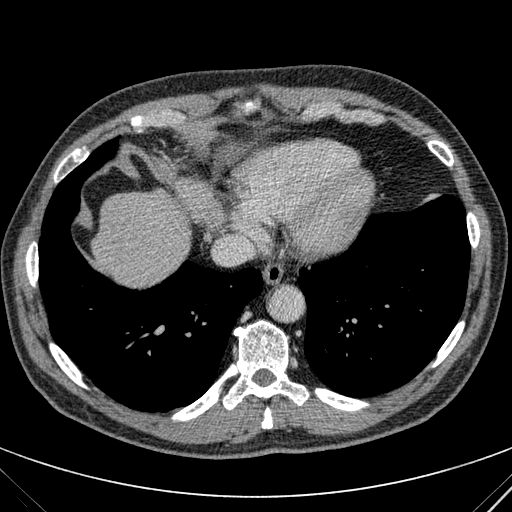

CT slice | Liver
Liver = bbox(93, 178, 223, 286).